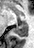
Hippocampus | MR
Posterior hippocampus at (left=13, top=23, right=27, bottom=36).